CT image.

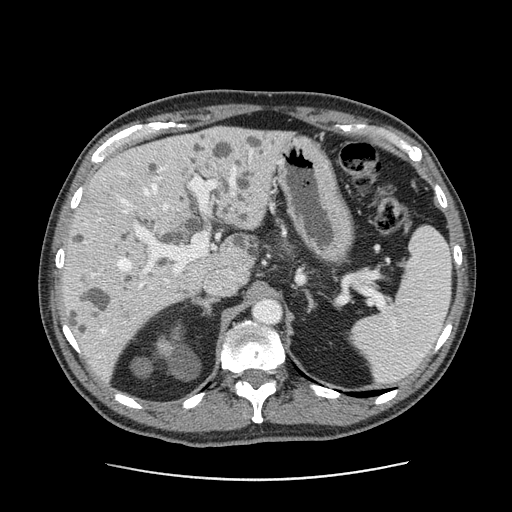

pancreas: rect(280, 240, 291, 251)